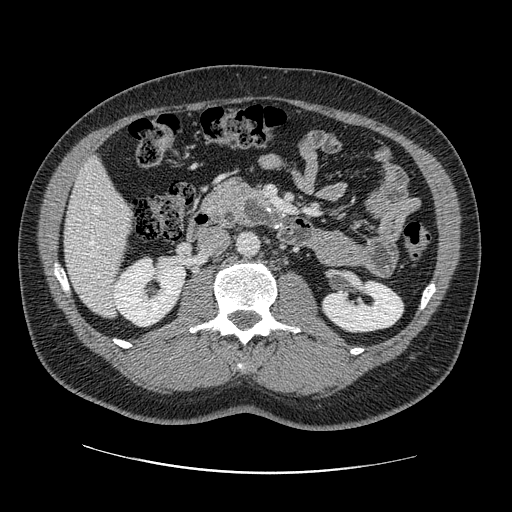

CT
Annotated regions:
• pancreas: [200,177,255,229]